Abdomen; Computed tomography 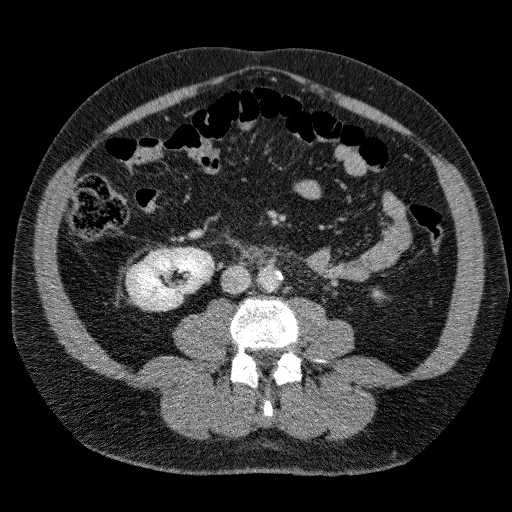
The kidney appears at <bbox>127, 248, 213, 309</bbox>.